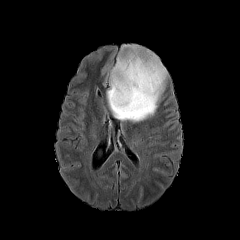
FLAIR MR image.
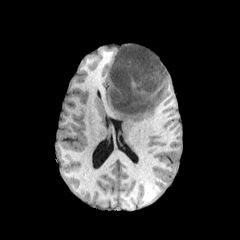
T1-weighted MRI.
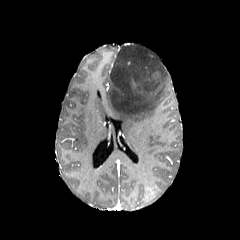
Post-contrast T1-weighted MR image.
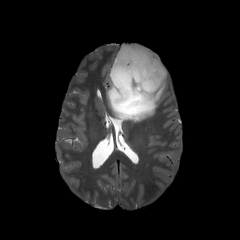
T2-weighted MRI of the same slice.
<segmentation>
  <edema>box(105, 58, 167, 123)</edema>
</segmentation>